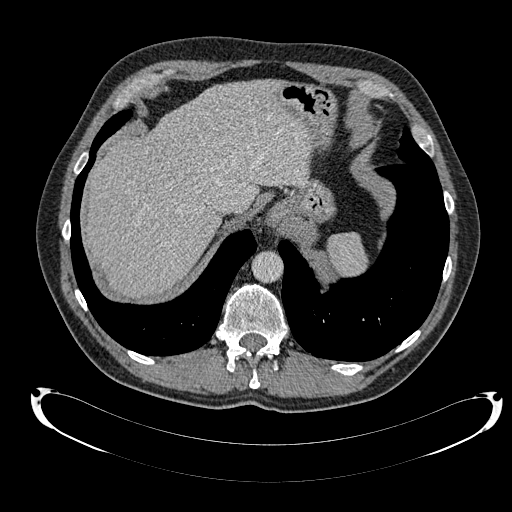
512x512 px, CT scan slice
The liver appears at 87, 79, 312, 297.